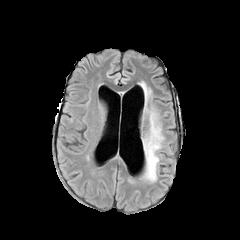
FLAIR magnetic resonance.
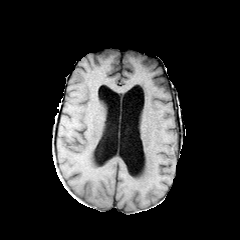
T1-weighted magnetic resonance.
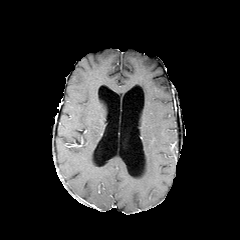
Post-contrast T1-weighted MR image of the same slice.
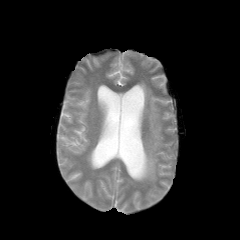
Same slice, T2-weighted MRI.
Brain. 240x240.
2 edema regions are bounded by box(142, 106, 163, 182); box(139, 81, 152, 100).